Abdomen; Slice index 404; Image size 512x512; CT image
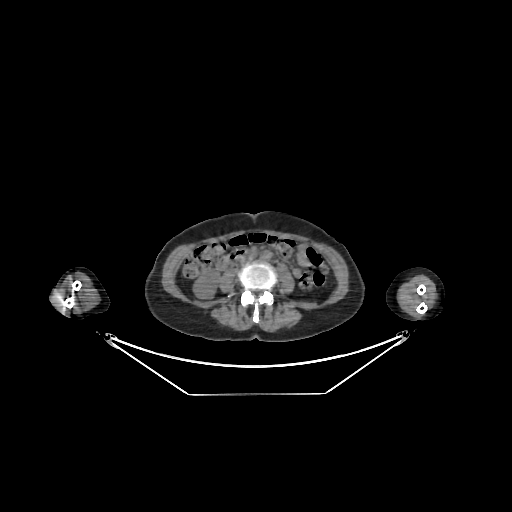
kidney: 193:267:221:298